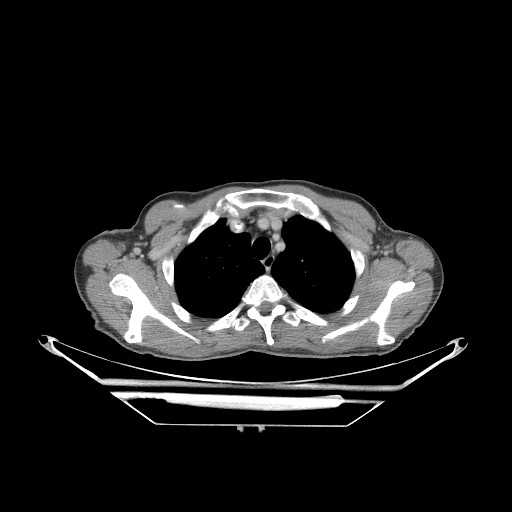
CT slice. 512x512. Thorax.

Lung: bbox(272, 215, 354, 313); bbox(174, 218, 263, 318).
Bone: bbox(172, 302, 189, 321); bbox(110, 274, 194, 342); bbox(343, 296, 358, 313); bbox(355, 251, 363, 274); bbox(188, 211, 217, 241); bbox(224, 189, 318, 218); bbox(371, 281, 414, 344); bbox(326, 320, 363, 339); bbox(243, 275, 284, 344); bbox(162, 260, 173, 284); bbox(283, 305, 326, 325); bbox(207, 308, 249, 330).